Computed tomography | Image size 512x512

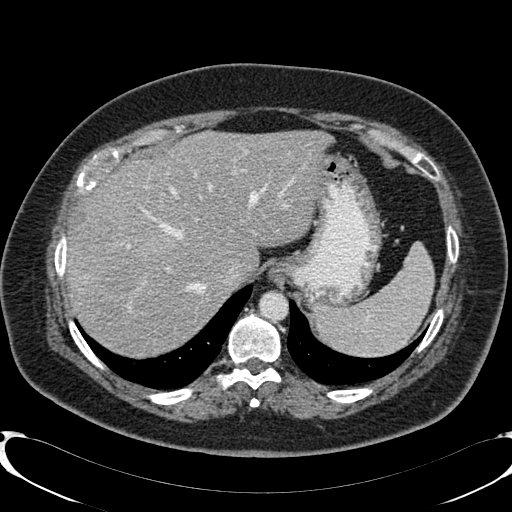 Segmented structures:
• liver lesion: {"x1": 102, "y1": 247, "x2": 140, "y2": 292}, {"x1": 86, "y1": 219, "x2": 113, "y2": 244}, {"x1": 71, "y1": 213, "x2": 88, "y2": 233}
• liver: {"x1": 67, "y1": 131, "x2": 335, "y2": 355}